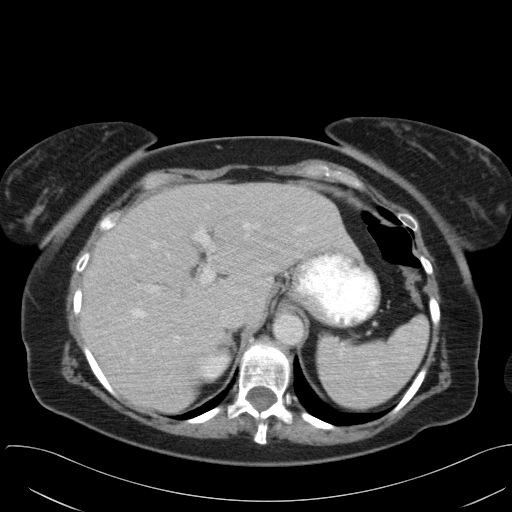 Abdomen | Computed tomography
{
  "spleen": [
    {"x1": 319, "y1": 317, "x2": 429, "y2": 408}
  ]
}